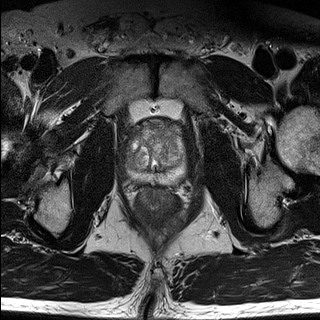
T2-weighted MR image.
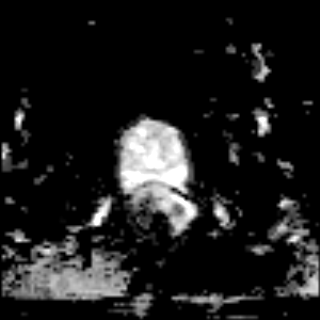
ADC MRI of the same slice.
Image size 320x320
The prostate transition zone is located at box(127, 126, 183, 173). The prostate peripheral zone is located at box(129, 164, 183, 182).